Computed tomography

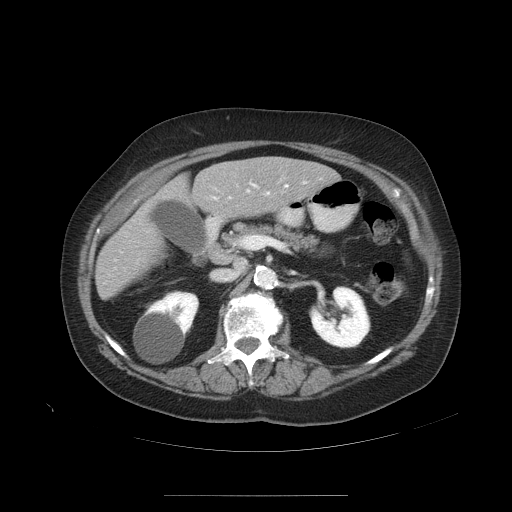 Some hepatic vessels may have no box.
Hepatic vessel: (246,188,248,192), (240,236,254,248), (266,192,268,195), (303,182,305,183), (285,185,286,187), (229,197,230,198), (249,183,256,187), (213,197,216,199).